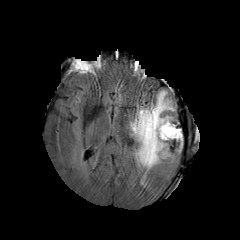
FLAIR MR.
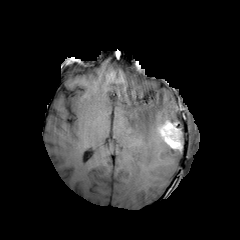
T1-weighted MR of the same slice.
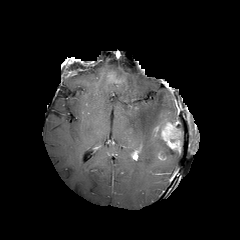
Same slice, post-contrast T1-weighted magnetic resonance.
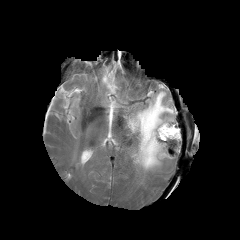
T2-weighted MR.
Head
The enhancing tumor is at box=[160, 122, 180, 143]. The edema is bounded by box=[127, 89, 182, 173]. The non-enhancing tumor core lies within box=[166, 138, 181, 150].